Brain, Field of view 240 mm wide, 1.00 mm slice spacing
FLAIR magnetic resonance.
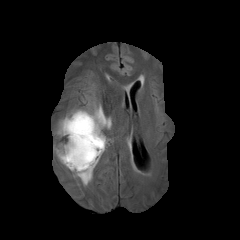
T1-weighted MR.
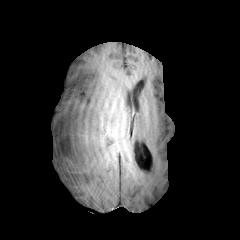
Post-contrast T1-weighted MR.
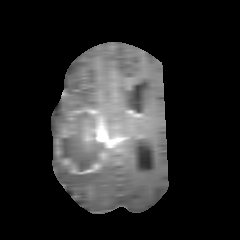
T2-weighted magnetic resonance.
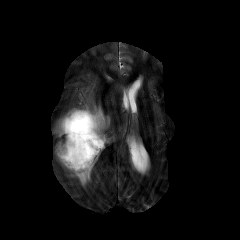
- edema: (68, 170, 92, 186), (54, 93, 111, 135)
- enhancing tumor: (72, 163, 101, 173), (73, 110, 110, 161)
- non-enhancing tumor core: (55, 112, 106, 171)